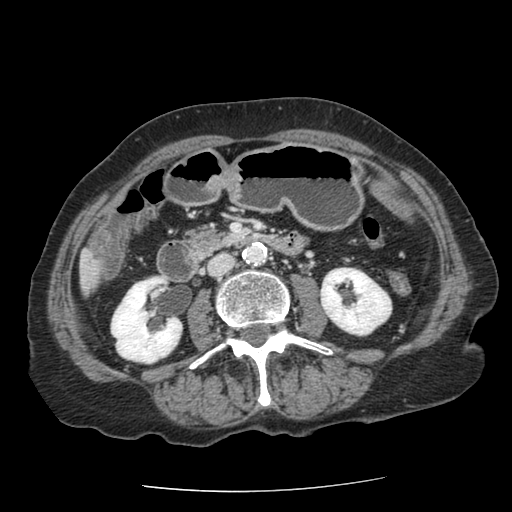 CT image; 512x512 px
• pancreas: l=192, t=229, r=237, b=256